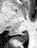 Medial temporal lobe. 37x48. Magnetic resonance. Posterior hippocampus = 11, 32, 28, 42.